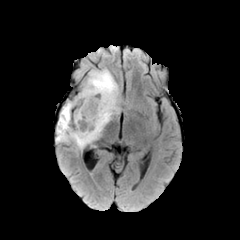
FLAIR magnetic resonance.
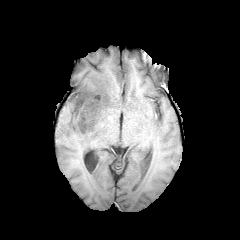
Same slice, T1-weighted MR.
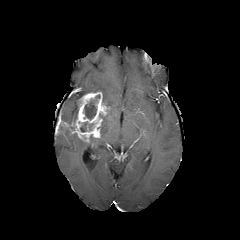
Post-contrast T1-weighted magnetic resonance of the same slice.
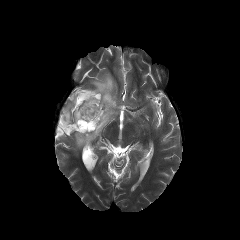
T2-weighted MRI of the same slice.
Head.
Edema: bounding box (55, 132, 97, 149), (60, 97, 75, 121), (80, 69, 119, 135).
Enhancing tumor: bounding box (55, 91, 109, 142).
Non-enhancing tumor core: bounding box (84, 102, 96, 119), (67, 90, 96, 128).